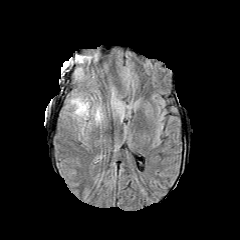
FLAIR MR image.
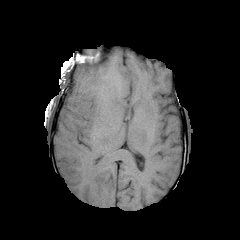
Same slice, T1-weighted MR image.
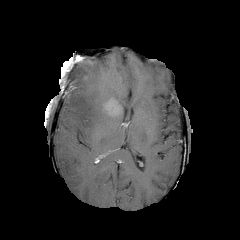
Post-contrast T1-weighted MR image.
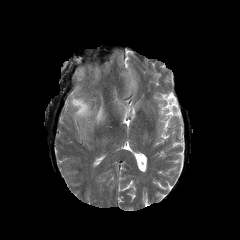
Same slice, T2-weighted MR.
Edema at rect(91, 106, 103, 123); rect(70, 97, 90, 120); rect(74, 68, 83, 77).
Enhancing tumor at rect(102, 98, 122, 115).